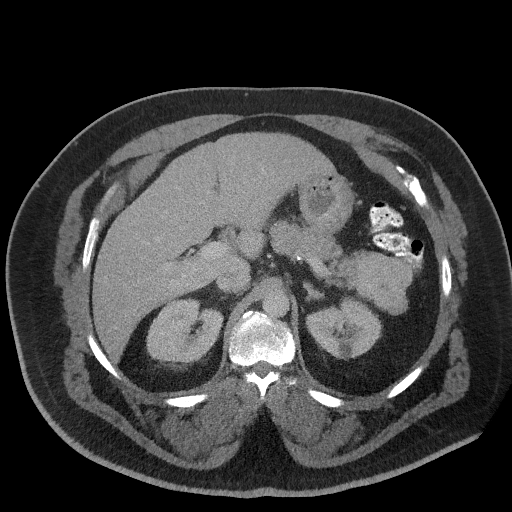 Computed tomography; Abdomen
{"pancreatic_tumor": ["(left=357, top=252, right=412, bottom=314)"], "pancreas": ["(left=269, top=219, right=394, bottom=290)"]}